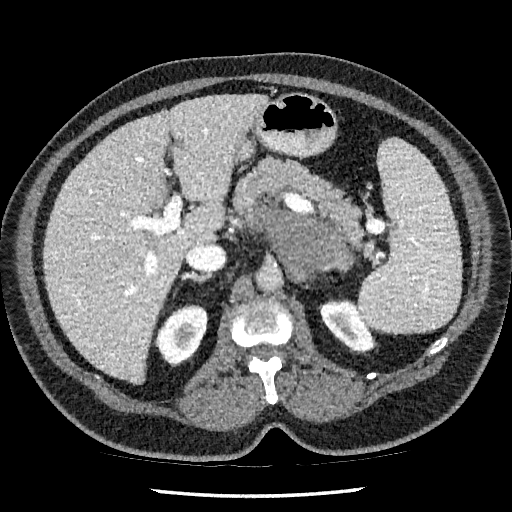 CT image

2 kidney regions are located at 157 307 206 363, 321 302 372 350. The liver is bounded by 44 95 267 383. The hepatic lesion is at 174 139 183 148.